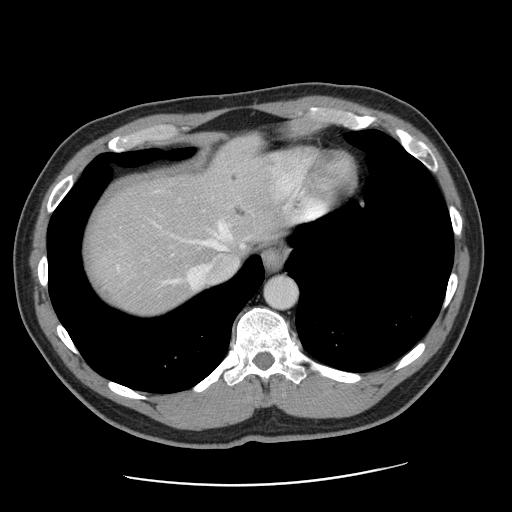
Computed tomography | Abdomen
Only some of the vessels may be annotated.
<segmentation>
  <hepatic_vessel>185,220,237,289; 236,243,246,249</hepatic_vessel>
  <liver_tumor>228,171,240,183; 232,203,248,218</liver_tumor>
</segmentation>